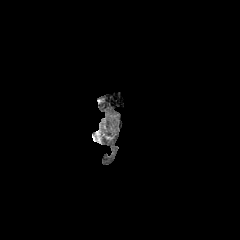
FLAIR MRI.
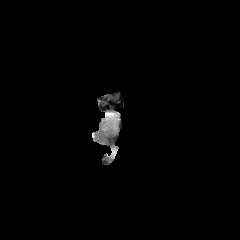
T1-weighted magnetic resonance of the same slice.
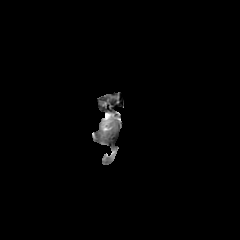
Post-contrast T1-weighted magnetic resonance.
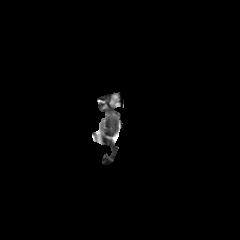
Same slice, T2-weighted MR image.
Head, 240x240 px
Edema: bounding box 92, 113, 115, 142.